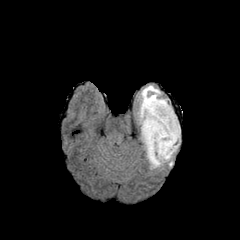
FLAIR MRI.
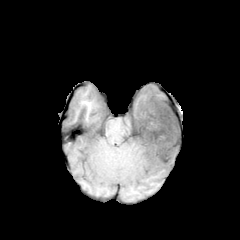
T1-weighted MRI of the same slice.
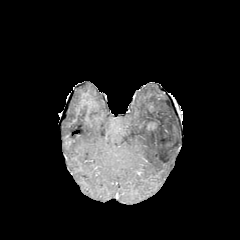
Post-contrast T1-weighted MRI.
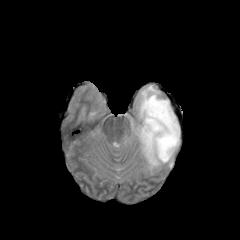
Same slice, T2-weighted MR image.
Annotated regions:
- edema: 136, 85, 180, 169
- non-enhancing tumor core: 146, 105, 175, 147